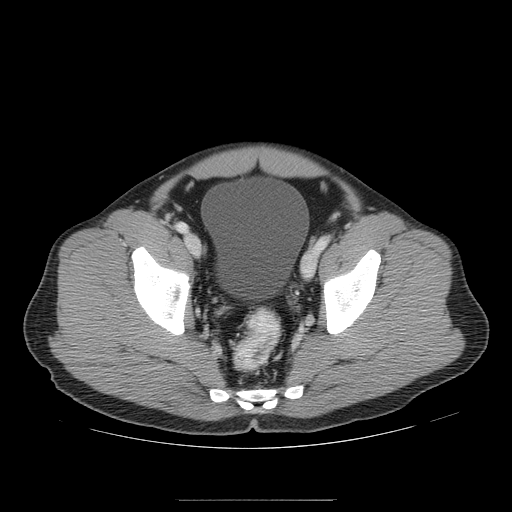
512x512, CT
colon tumor: (234, 311, 277, 369)